Slice 39 of 155
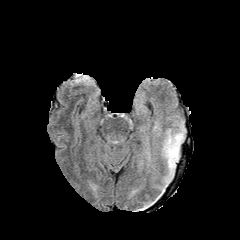
FLAIR magnetic resonance.
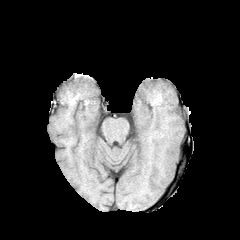
T1-weighted MRI.
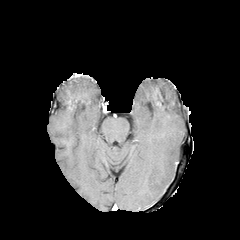
Same slice, post-contrast T1-weighted MRI.
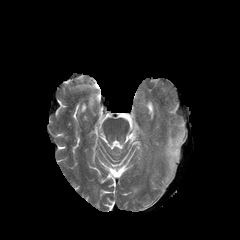
T2-weighted MRI.
edema:
  - 166:135:182:170